FLAIR magnetic resonance.
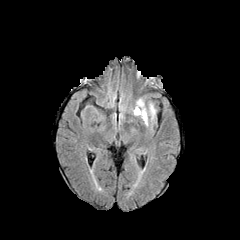
T1-weighted magnetic resonance.
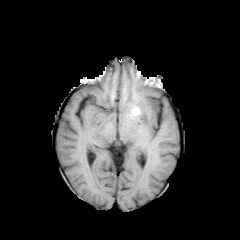
Post-contrast T1-weighted MR image.
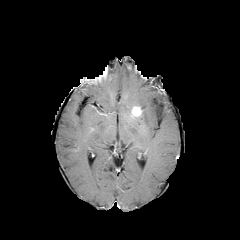
T2-weighted magnetic resonance.
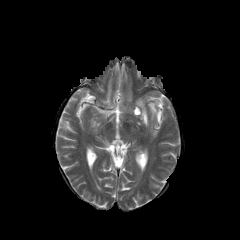
Head | 240x240 px
<segmentation>
  <edema>region(137, 99, 148, 125); region(149, 104, 155, 117)</edema>
  <enhancing_tumor>region(131, 106, 142, 117)</enhancing_tumor>
</segmentation>